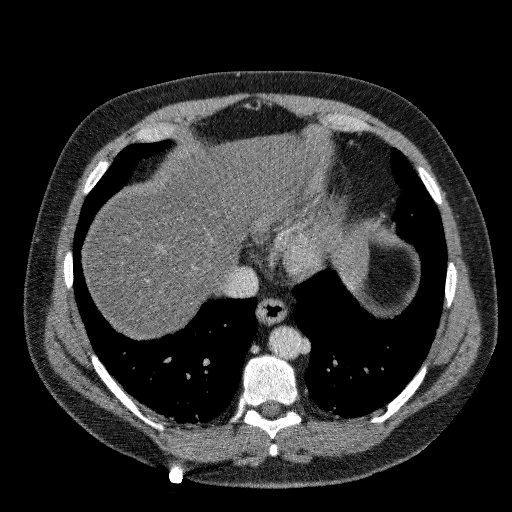 512x512 px, CT slice

The liver appears at 83 135 307 338.